CT scan slice. Liver. Field of view 407 mm wide, 1.50 mm slice spacing. 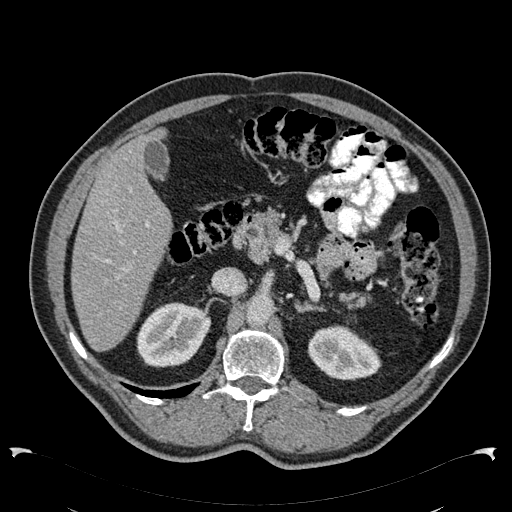

liver:
  - [72,128,171,350]
kidney:
  - [308,326,380,379]
  - [137,303,210,366]